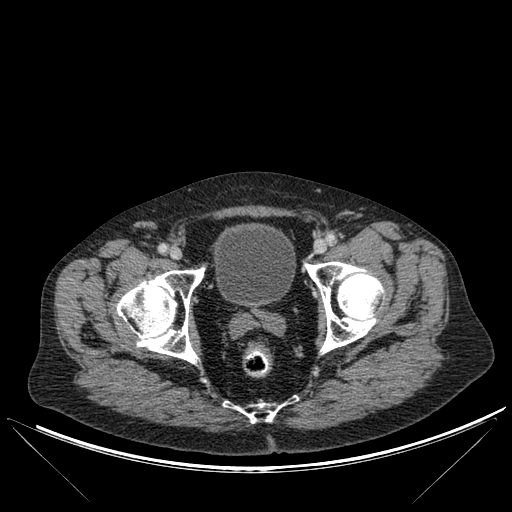
Lower abdomen. CT image. 512x512.
Urinary bladder: rect(213, 222, 295, 305).
Bone: rect(117, 268, 204, 363); rect(223, 401, 282, 422); rect(305, 261, 382, 353).